Field of view 240x240 mm; Brain
FLAIR MR.
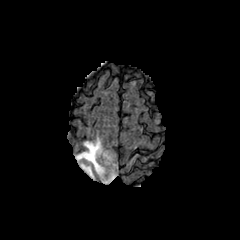
T1-weighted MR image.
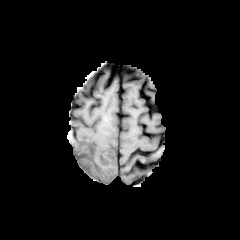
Post-contrast T1-weighted MR image.
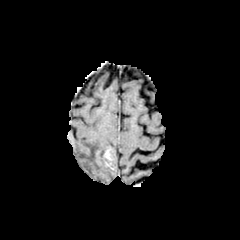
T2-weighted MR image.
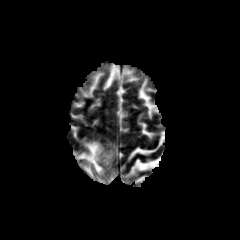
Enhancing tumor = 96,149,114,170.
Edema = 75,137,116,183.